Head.
FLAIR MR image.
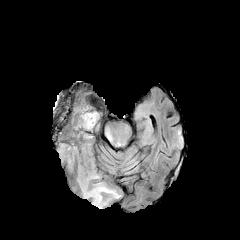
T1-weighted MR.
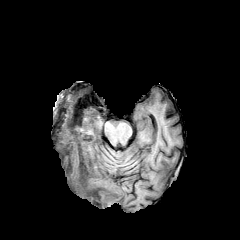
Post-contrast T1-weighted MRI.
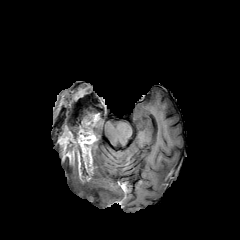
T2-weighted MR image.
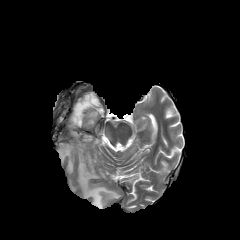
{"enhancing_tumor": ["bbox(58, 137, 74, 163)", "bbox(79, 113, 99, 130)", "bbox(76, 131, 94, 183)"], "edema": ["bbox(81, 104, 96, 119)", "bbox(64, 158, 77, 171)", "bbox(76, 166, 120, 208)"], "non-enhancing_tumor_core": ["bbox(59, 104, 96, 176)"]}